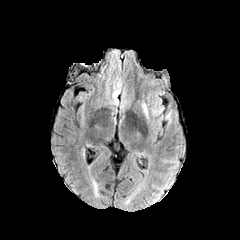
FLAIR MRI.
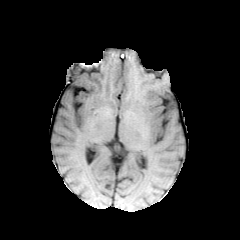
T1-weighted MR.
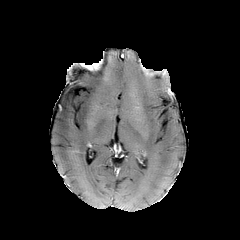
Post-contrast T1-weighted magnetic resonance of the same slice.
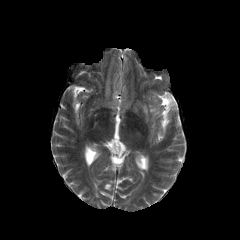
Same slice, T2-weighted MRI.
edema:
  - box(141, 91, 171, 126)